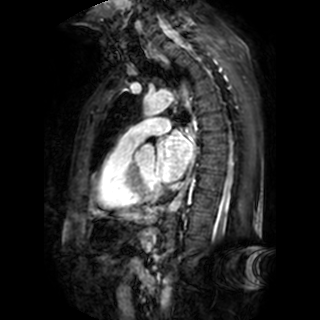 MR image. Image size 320x320.
The left atrium appears at region(155, 130, 193, 182).